Slice 34/50, Image size 512x512, Field of view 482x482 mm, Abdomen, CT image
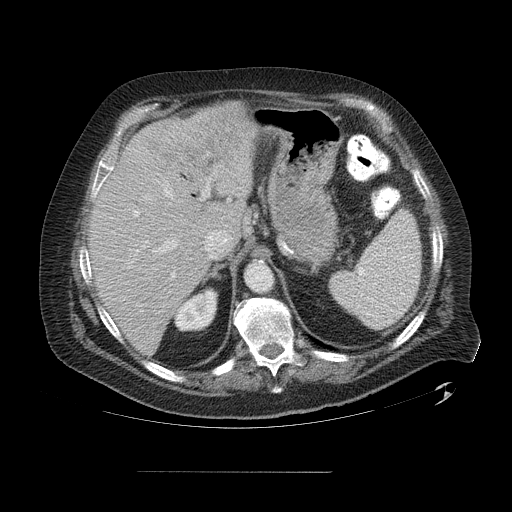

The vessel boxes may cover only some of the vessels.
The liver tumor is at <box>147,118,236,170</box>. 10 hepatic vessel regions are bounded by <box>144,196,147,198</box>, <box>136,250,139,251</box>, <box>171,272,174,278</box>, <box>142,240,148,248</box>, <box>134,211,138,216</box>, <box>164,189,172,197</box>, <box>173,266,174,268</box>, <box>228,198,229,200</box>, <box>200,178,210,200</box>, <box>154,240,176,252</box>.